Brain. 240x240 px.
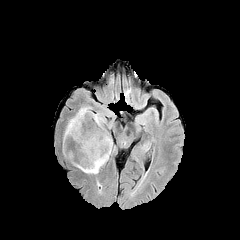
FLAIR MR image.
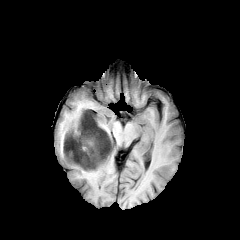
T1-weighted magnetic resonance.
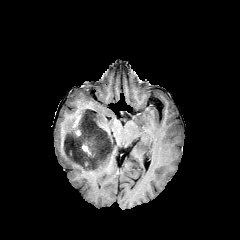
Post-contrast T1-weighted MRI of the same slice.
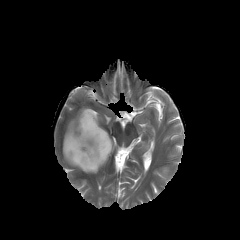
T2-weighted MR.
edema:
  - [96, 113, 109, 137]
  - [71, 138, 115, 173]
  - [63, 106, 92, 157]
enhancing_tumor:
  - [82, 142, 91, 155]
non-enhancing_tumor_core:
  - [64, 108, 112, 168]